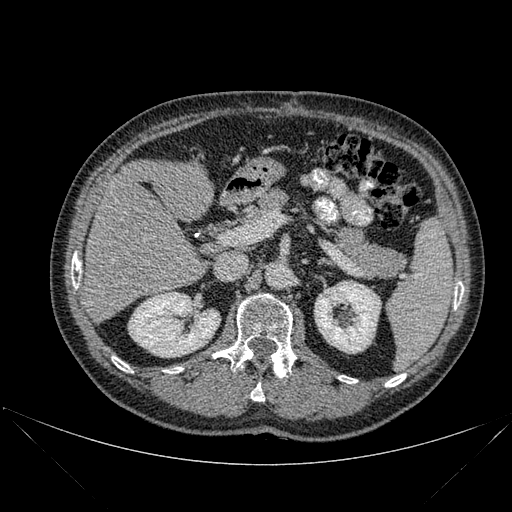
CT slice | Liver
The liver lies within x1=84 y1=159 x2=214 y2=321. 8 bone regions are bounded by x1=251 y1=382 x2=264 y2=401, x1=164 y1=367 x2=182 y2=373, x1=338 y1=375 x2=357 y2=383, x1=71 y1=252 x2=80 y2=288, x1=212 y1=294 x2=296 y2=377, x1=112 y1=356 x2=132 y2=372, x1=454 y1=286 x2=463 y2=309, x1=385 y1=374 x2=405 y2=386. 2 kidney regions appear at x1=314 y1=281 x2=380 y2=353, x1=128 y1=292 x2=220 y2=357.